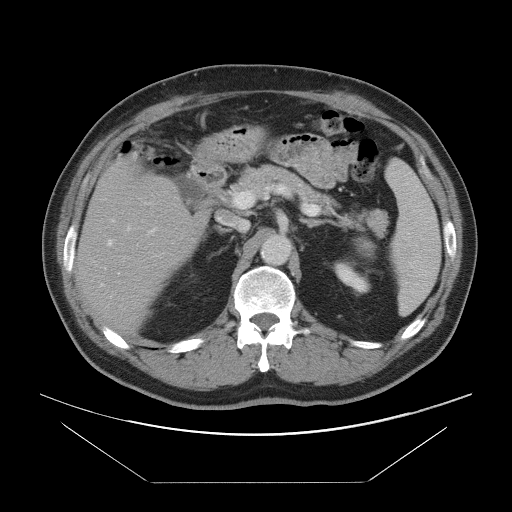 CT scan slice | Abdomen | 512x512
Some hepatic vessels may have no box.
Findings:
- hepatic vessel: x1=146, y1=202, x2=148, y2=203; x1=173, y1=241, x2=174, y2=243; x1=149, y1=229, x2=154, y2=232; x1=112, y1=219, x2=114, y2=221